CT image; Slice 484 of 685; 512x512 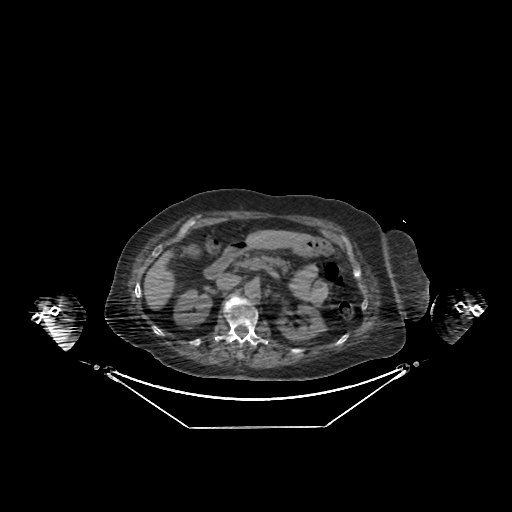

Kidney: (left=275, top=305, right=327, bottom=341), (left=174, top=289, right=212, bottom=328).
Liver: (left=143, top=247, right=178, bottom=310), (left=244, top=229, right=318, bottom=258).